Head
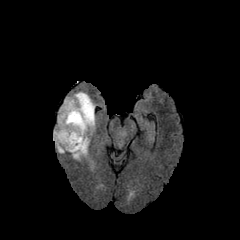
FLAIR MR.
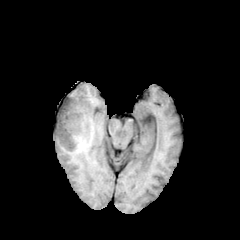
T1-weighted MR image of the same slice.
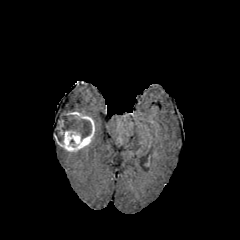
Same slice, post-contrast T1-weighted MR image.
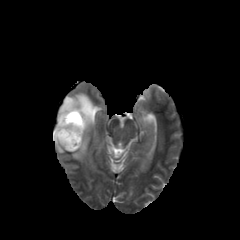
T2-weighted magnetic resonance of the same slice.
The enhancing tumor is at 53,112,94,151. 2 edema regions appear at 57,91,98,132; 53,137,95,170. 2 non-enhancing tumor core regions are located at 53,130,64,142; 57,102,91,140.